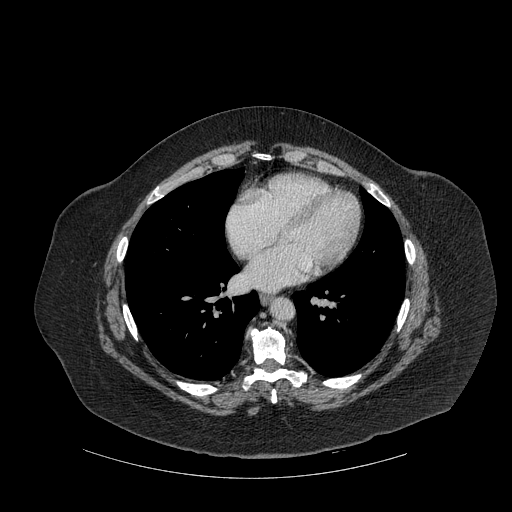 Image size 512x512; CT image; Thorax

lung: [125, 168, 259, 380], [293, 189, 404, 376] | bone: [380, 197, 389, 206], [177, 382, 216, 395], [271, 389, 276, 402], [323, 375, 360, 388], [251, 327, 285, 364], [405, 240, 415, 263], [123, 305, 137, 339], [243, 368, 306, 389], [397, 299, 409, 330], [255, 154, 270, 159], [117, 237, 127, 261], [153, 187, 162, 199]